CT. Slice 52/89.

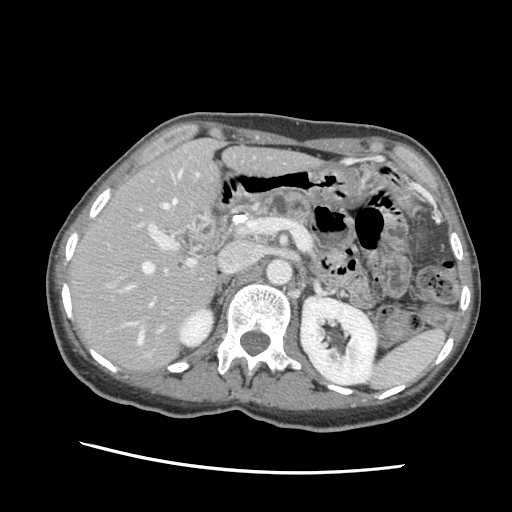 The pancreas lies within 251 191 312 222.